CT image. Field of view 370x370 mm. Image size 512x512. Abdomen. Slice index 377. 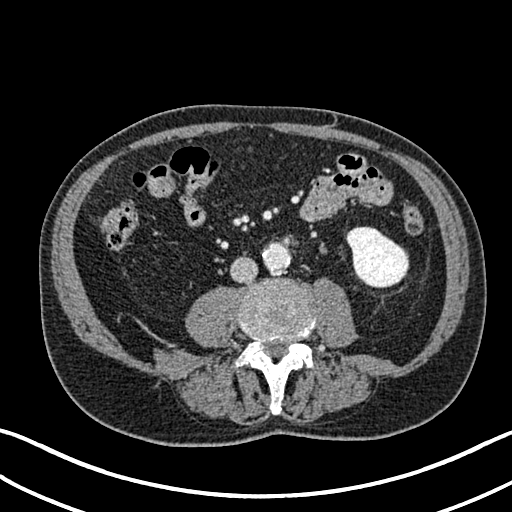
Kidney = [347,227,407,286].